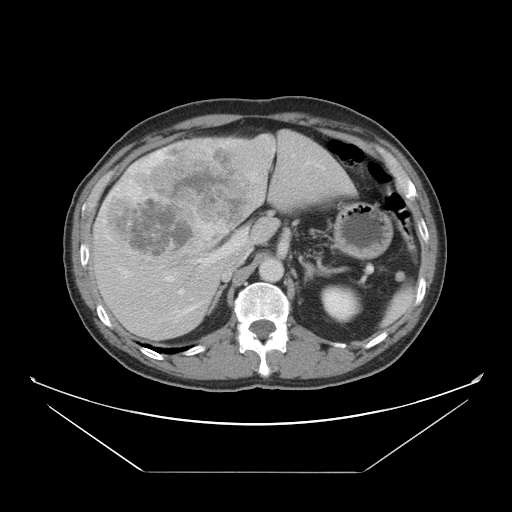
Abdomen; Computed tomography
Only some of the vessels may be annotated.
Hepatic vessel: bounding box (left=197, top=231, right=246, bottom=265), (left=179, top=305, right=198, bottom=315), (left=165, top=272, right=176, bottom=281), (left=118, top=267, right=132, bottom=277), (left=197, top=224, right=227, bottom=240), (left=179, top=289, right=183, bottom=293).
Liver tumor: bounding box (left=107, top=144, right=252, bottom=256).